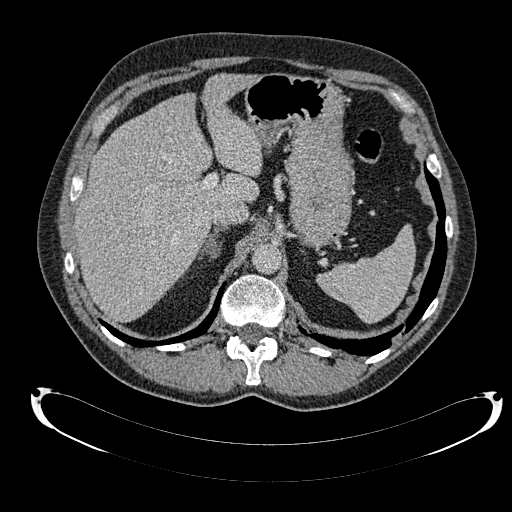 CT slice
liver: [75, 93, 258, 321], [204, 74, 261, 175]